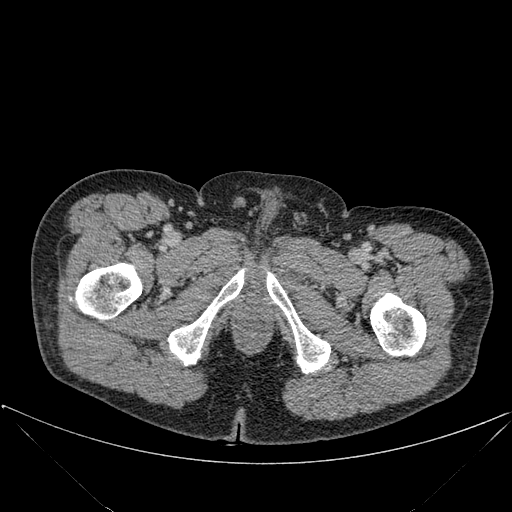 CT image

{"bone": ["x1=370 y1=293 x2=426 y2=355", "x1=168 y1=269 x2=244 y2=365", "x1=75 y1=263 x2=141 y2=319", "x1=267 y1=272 x2=330 y2=373"]}